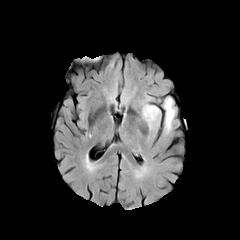
FLAIR MRI.
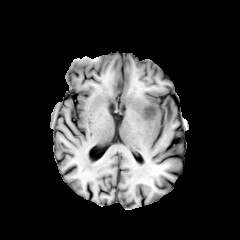
Same slice, T1-weighted MR.
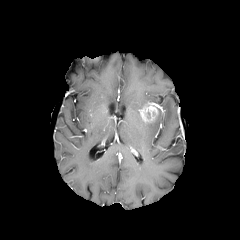
Same slice, post-contrast T1-weighted MR.
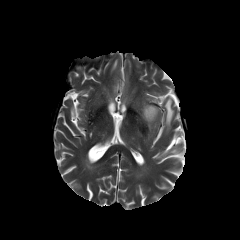
T2-weighted magnetic resonance of the same slice.
Brain; 240x240 px
edema:
  - l=164, t=97, r=174, b=131
enhancing_tumor:
  - l=141, t=105, r=157, b=120